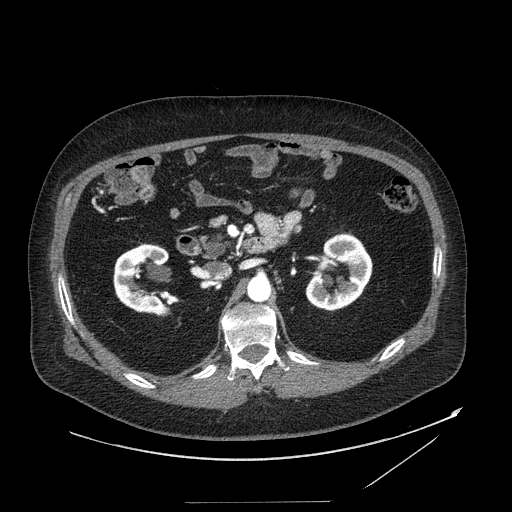 CT image
The pancreatic tumor appears at (left=206, top=242, right=224, bottom=255). The pancreas is at (left=203, top=231, right=229, bottom=260).